Slice index 37, CT

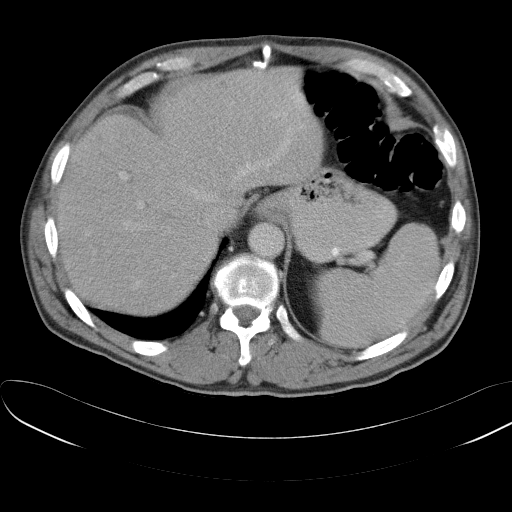 The spleen is at [x1=316, y1=224, x2=439, y2=347].